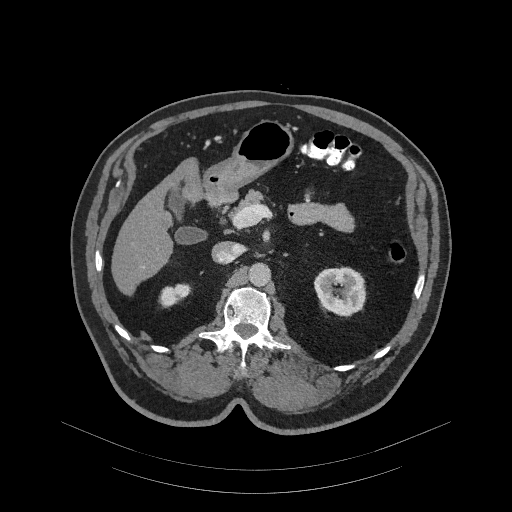
Abdomen; CT slice
pancreas:
  - bbox(233, 190, 262, 213)